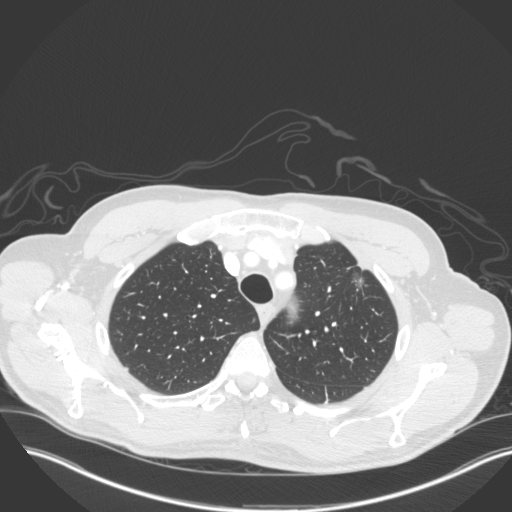

Chest | CT image
<segmentation>
  <lung_tumor>l=351, t=269, r=369, b=291</lung_tumor>
</segmentation>